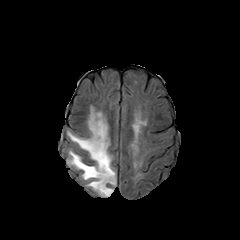
FLAIR magnetic resonance.
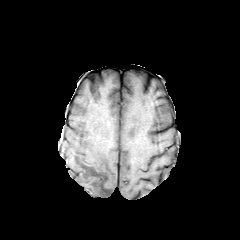
T1-weighted MR of the same slice.
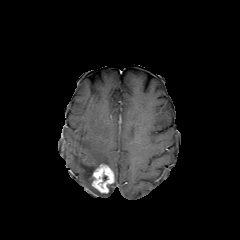
Post-contrast T1-weighted MRI.
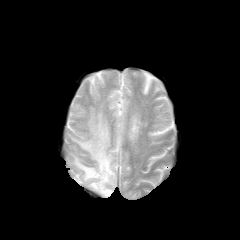
Same slice, T2-weighted MR image.
Segmented structures:
- edema: bbox=[67, 108, 116, 197]
- enhancing tumor: bbox=[91, 164, 114, 193]